Hippocampus | Slice index 12 | MR image

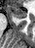

Anterior hippocampus: bounding box l=8, t=6, r=27, b=18.